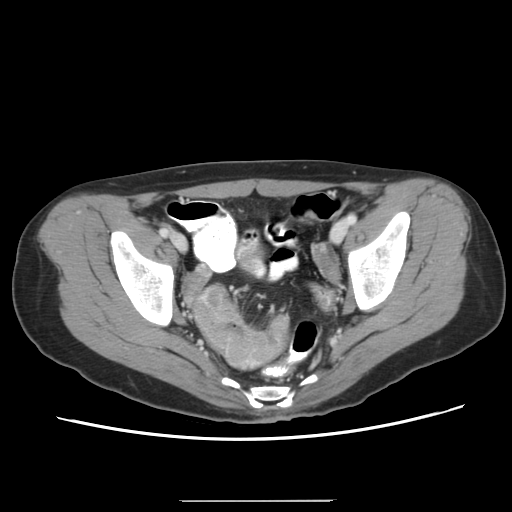

Image size 512x512; CT scan slice

{
  "colon_tumor": [
    "box(193, 285, 288, 370)"
  ]
}